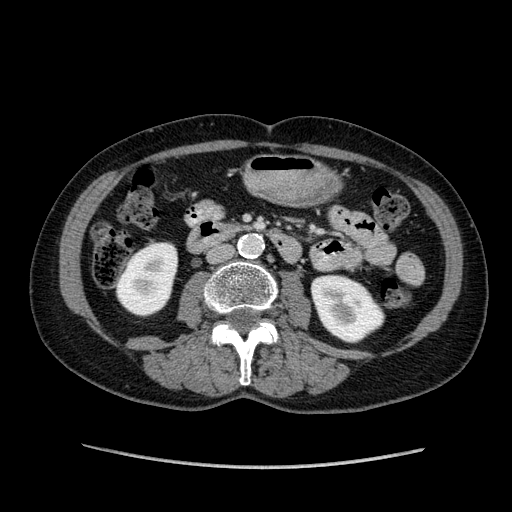 CT slice
2 kidney regions are located at (312, 276, 382, 340), (117, 243, 176, 314).